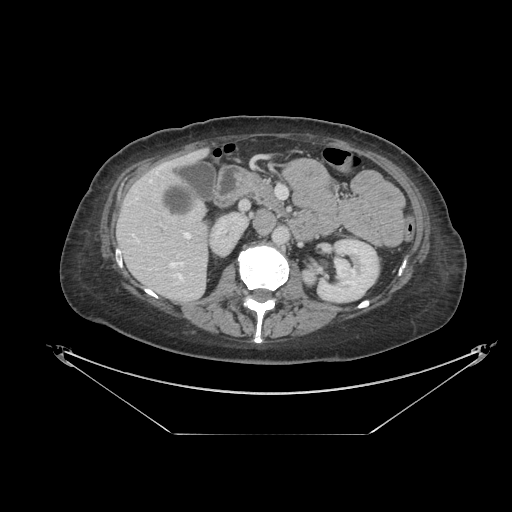 512x512 px, CT
Pancreas = [251, 181, 284, 214].